512x512 | Computed tomography | Slice 128/299 | Abdomen
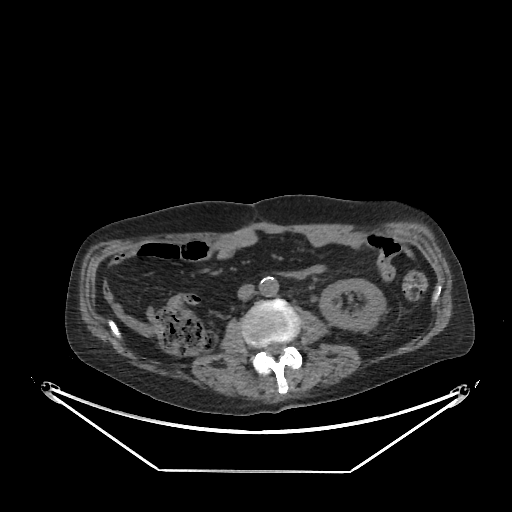

kidney: x1=319 y1=278 x2=386 y2=332